240x240 px. Slice index 128. Head. Field of view 240 mm wide, 1.00 mm slice spacing.
FLAIR MRI.
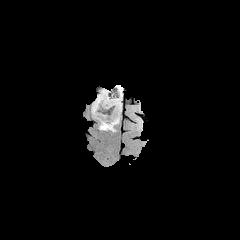
T1-weighted MRI.
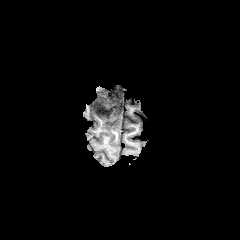
Post-contrast T1-weighted MR image.
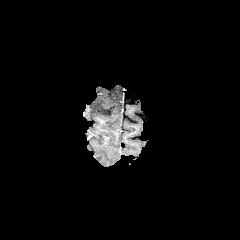
T2-weighted magnetic resonance.
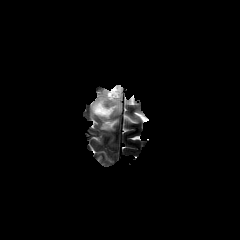
non-enhancing_tumor_core:
  - (101,120,117,127)
  - (94,100,109,117)
edema:
  - (91,87,122,126)